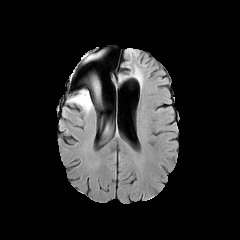
FLAIR MRI.
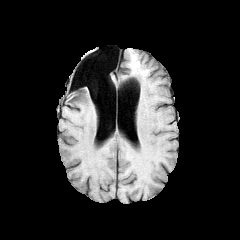
T1-weighted MR.
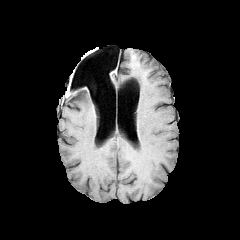
Post-contrast T1-weighted MR.
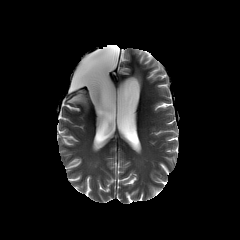
Same slice, T2-weighted MR image.
Brain, Image size 240x240
Annotated regions:
* edema: bbox=[68, 90, 93, 114]